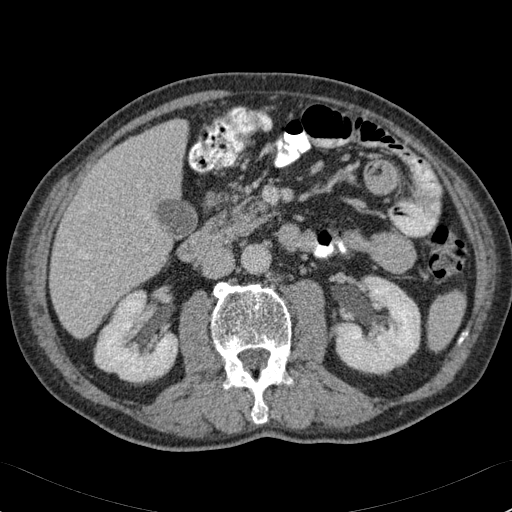

Liver, CT image
The liver appears at {"x1": 50, "y1": 120, "x2": 186, "y2": 336}. 2 kidney regions are located at {"x1": 335, "y1": 277, "x2": 419, "y2": 373}, {"x1": 95, "y1": 291, "x2": 177, "y2": 381}.